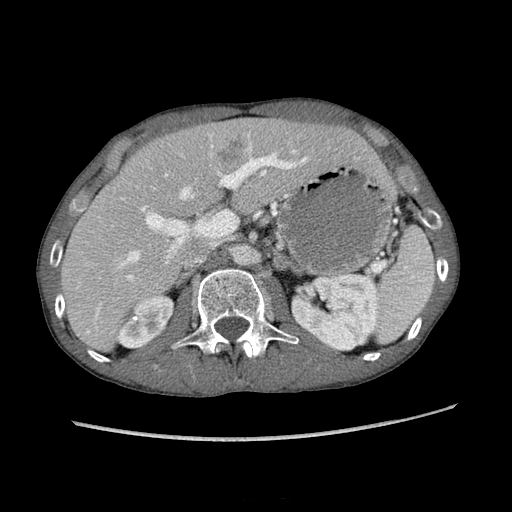

Image size 512x512; Computed tomography; Liver

Kidney: x1=118, y1=297, x2=172, y2=346; x1=294, y1=275, x2=379, y2=349.
Liver: x1=58, y1=118, x2=378, y2=351.
Hepatic lesion: x1=220, y1=140, x2=245, y2=163.